512x512 px; CT slice; Field of view 387x387 mm
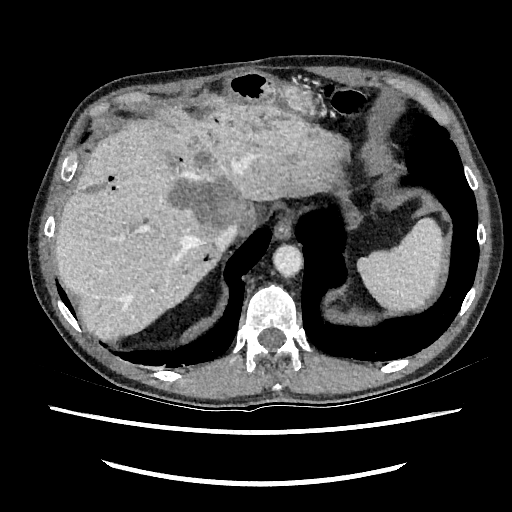 <segmentation>
  <hepatic_lesion>(left=168, top=178, right=254, bottom=234), (left=194, top=153, right=211, bottom=168), (left=86, top=185, right=98, bottom=193), (left=165, top=151, right=182, bottom=166)</hepatic_lesion>
  <liver>(left=56, top=98, right=340, bottom=338)</liver>
</segmentation>